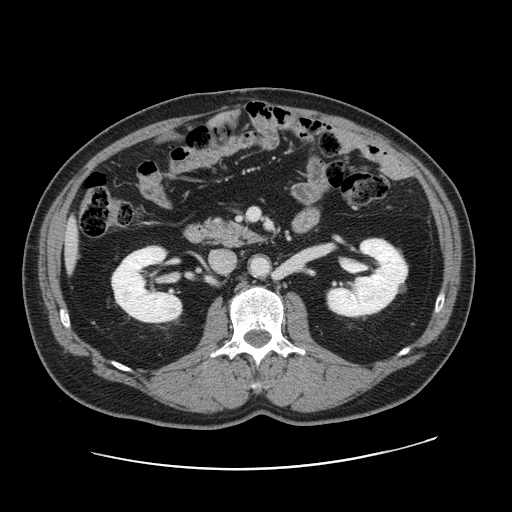

CT scan slice. Abdomen. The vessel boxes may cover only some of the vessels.
2 hepatic vessel regions are bounded by x1=68, y1=223, x2=73, y2=236; x1=66, y1=256, x2=71, y2=262.